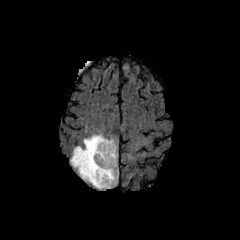
FLAIR MR image.
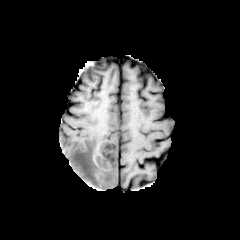
T1-weighted MR of the same slice.
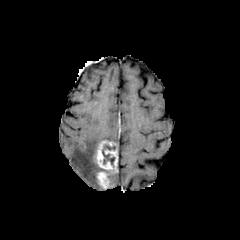
Same slice, post-contrast T1-weighted MR image.
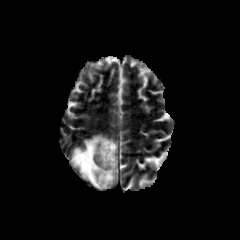
Same slice, T2-weighted MR.
Head, Image size 240x240
Segmented structures:
* edema: l=71, t=133, r=113, b=188
* enhancing tumor: l=95, t=140, r=117, b=188
* non-enhancing tumor core: l=102, t=151, r=114, b=164